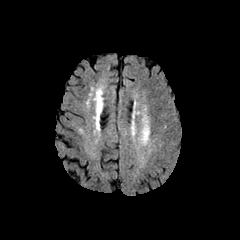
FLAIR MRI.
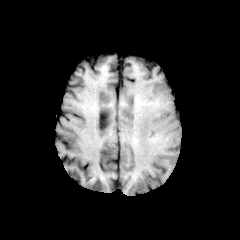
T1-weighted MR image.
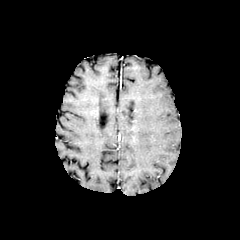
Same slice, post-contrast T1-weighted MR.
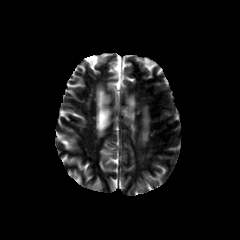
Same slice, T2-weighted magnetic resonance.
Head; Image size 240x240
- edema: [140,108,149,144]